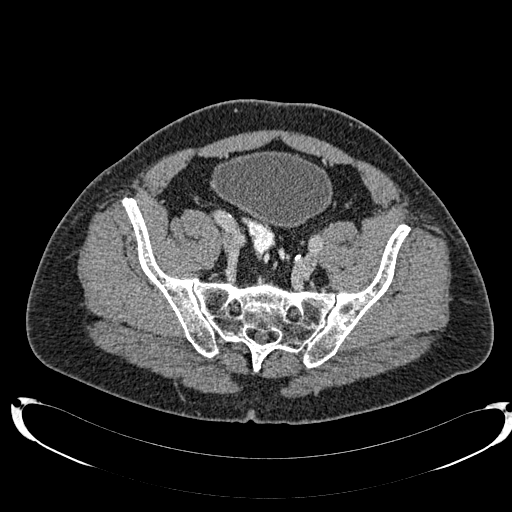

CT slice, Pelvis
{
  "urinary_bladder": [
    "212:151:332:227"
  ]
}